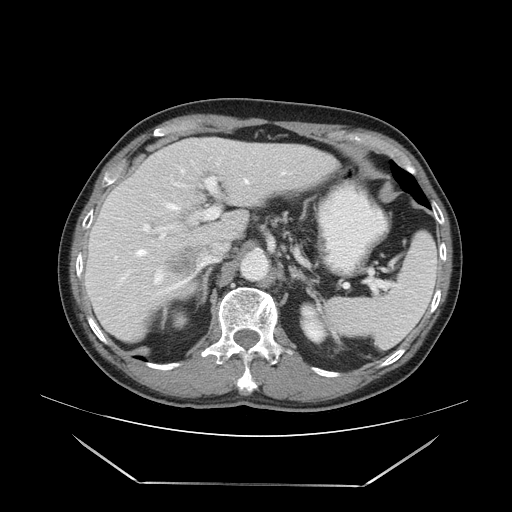 512x512 | Computed tomography
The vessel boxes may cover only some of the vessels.
Annotated regions:
- hepatic vessel: 174:184:184:185, 144:226:148:230, 165:279:188:290, 198:254:213:268
- liver tumor: 160:240:207:278